FLAIR MR image.
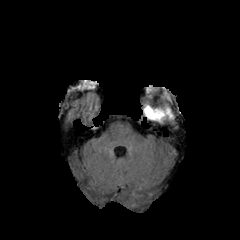
T1-weighted MRI.
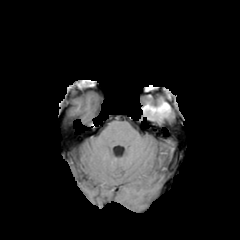
Post-contrast T1-weighted MR image.
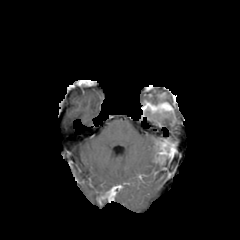
T2-weighted MR.
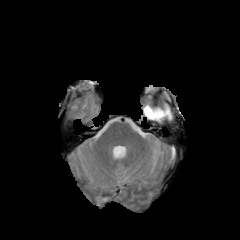
Non-enhancing tumor core — bbox(147, 103, 171, 118).
Edema — bbox(149, 112, 173, 121).
Enhancing tumor — bbox(143, 104, 170, 114).